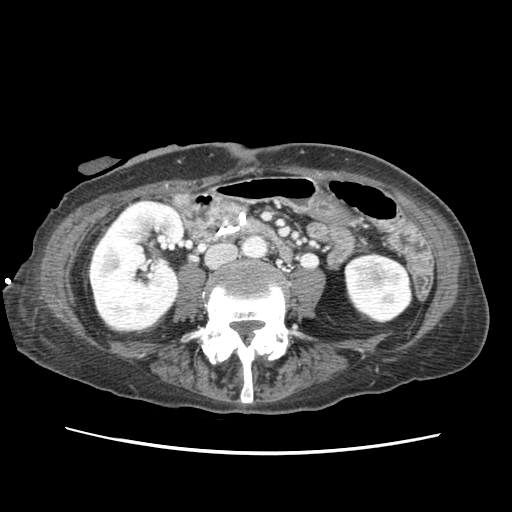

CT. Abdomen.
Pancreas = <bbox>244, 220, 262, 232</bbox>.